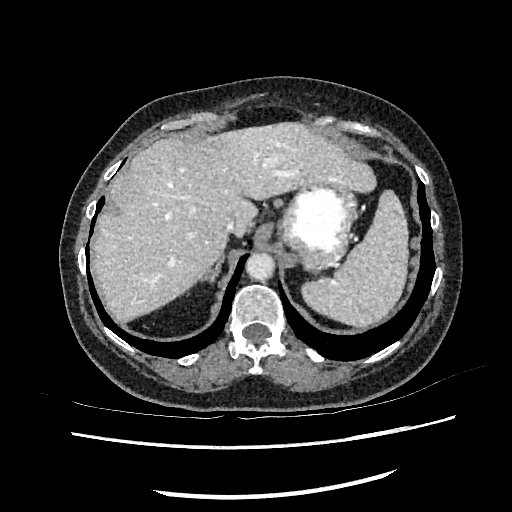

CT scan slice. 512x512 px.
Liver at box(92, 124, 375, 321).